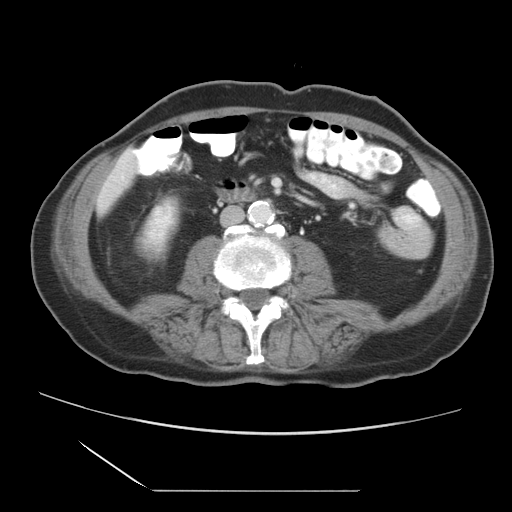 Computed tomography
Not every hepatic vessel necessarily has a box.
The hepatic vessel lies within 122 176 124 178.